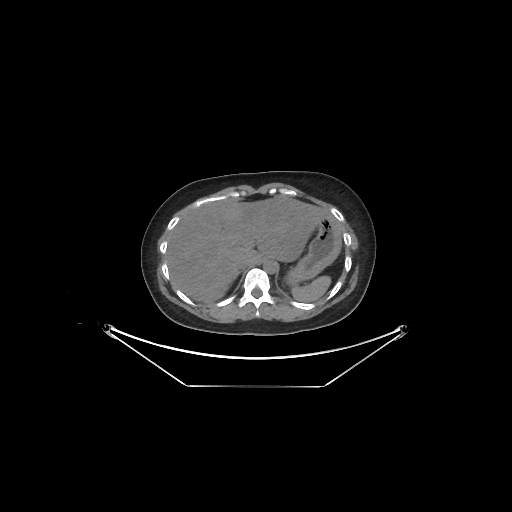

CT slice
liver: <box>164,194,346,301</box>